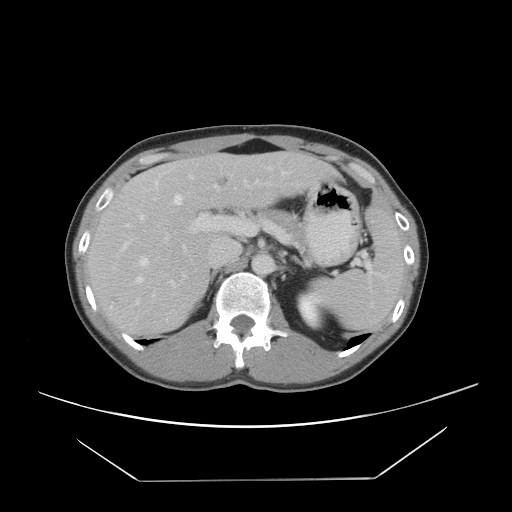 CT slice, Abdomen

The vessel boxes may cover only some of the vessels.
Liver tumor: region(110, 298, 119, 304).
Most prominent 15 of 21 hepatic vessel regions: region(244, 180, 247, 186); region(137, 211, 144, 219); region(121, 238, 131, 250); region(174, 194, 182, 204); region(214, 185, 218, 190); region(135, 277, 142, 282); region(255, 180, 270, 185); region(190, 225, 197, 232); region(136, 256, 147, 266); region(182, 273, 186, 277); region(281, 170, 289, 175); region(268, 166, 271, 169); region(154, 165, 172, 188); region(188, 175, 192, 178); region(170, 280, 174, 286).